Brain | 240x240
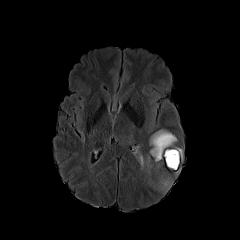
FLAIR MR image.
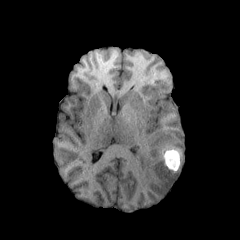
T1-weighted MR image.
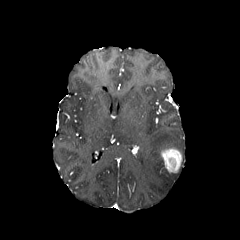
Same slice, post-contrast T1-weighted MR.
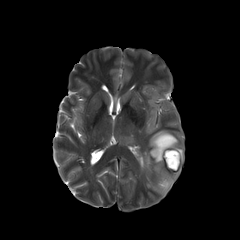
Same slice, T2-weighted magnetic resonance.
Edema: 158,178,172,193; 146,130,177,173; 139,153,144,168.
Enhancing tumor: 160,147,182,173.